Field of view 409x409 mm, Computed tomography, Abdomen 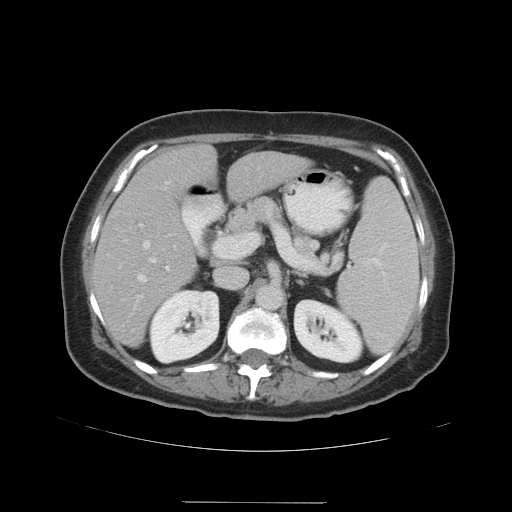 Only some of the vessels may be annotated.
Segmented structures:
* hepatic vessel: (140,224,142,226), (136,294,143,300), (166,266,168,269), (174,246,175,248), (164,181,169,189), (123,240,126,241), (150,258,155,262), (144,241,149,247), (138,275,146,281)